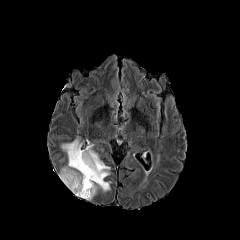
FLAIR MR.
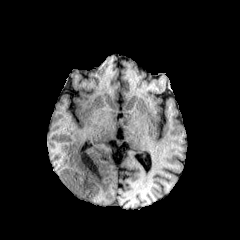
T1-weighted MR image.
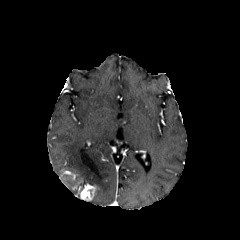
Post-contrast T1-weighted MR image.
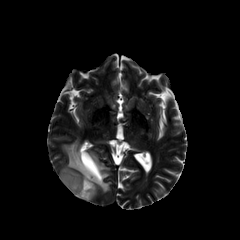
T2-weighted MR.
Head
{"enhancing_tumor": ["76,181,96,200"], "edema": ["62,137,110,193"]}